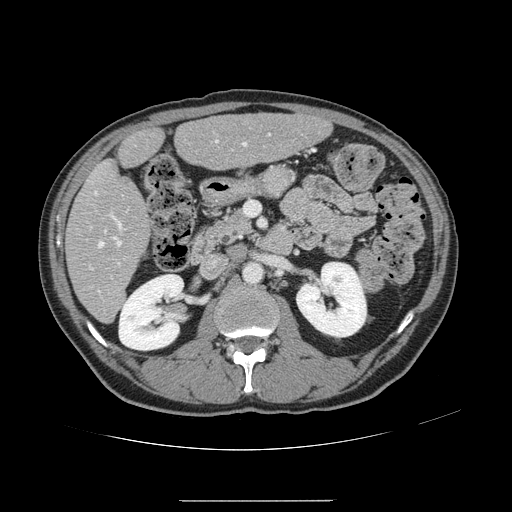 Liver, CT scan slice

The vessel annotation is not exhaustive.
Annotated regions:
* hepatic vessel: (left=216, top=140, right=217, bottom=141), (left=110, top=211, right=124, bottom=229), (left=99, top=241, right=103, bottom=246), (left=90, top=266, right=92, bottom=269), (left=104, top=230, right=106, bottom=231), (left=94, top=192, right=96, bottom=194), (left=92, top=180, right=93, bottom=182), (left=243, top=142, right=246, bottom=145), (left=113, top=237, right=120, bottom=245)